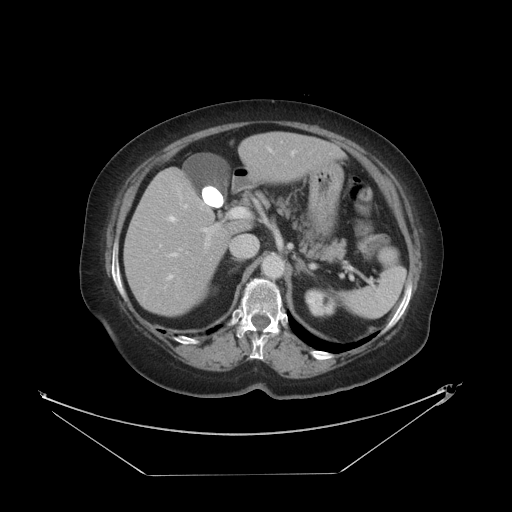

CT; Abdomen
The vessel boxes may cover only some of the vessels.
{"hepatic_vessel": ["202 225 218 246", "230 207 248 217"]}